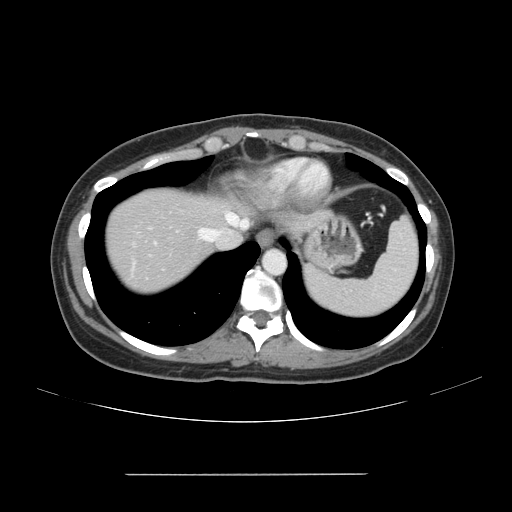 CT slice
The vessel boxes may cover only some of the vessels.
Segmented structures:
• hepatic vessel: box(226, 213, 245, 226); box(199, 228, 219, 240)